CT image | Slice index 501
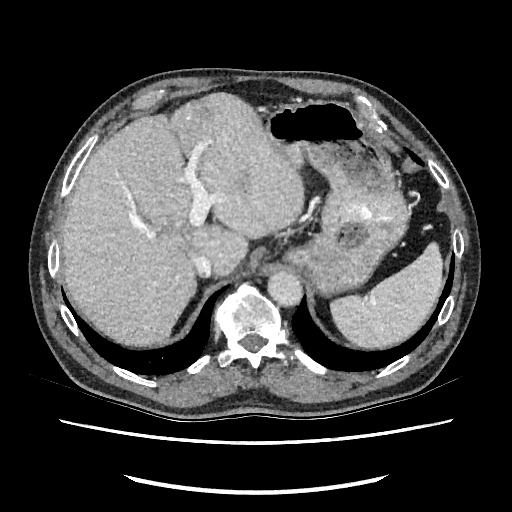

<segmentation>
  <liver>[62,94,302,343]</liver>
  <hepatic_lesion>[181,243,193,259]</hepatic_lesion>
</segmentation>